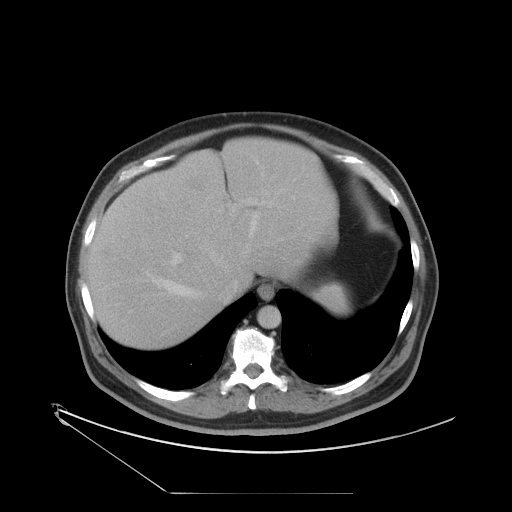 CT, Image size 512x512
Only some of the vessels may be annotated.
The liver tumor lies within rect(188, 174, 205, 192). The largest 15 hepatic vessel regions (of 18) are bounded by rect(240, 198, 264, 205); rect(225, 266, 228, 272); rect(251, 212, 260, 234); rect(200, 239, 224, 264); rect(228, 203, 236, 215); rect(144, 279, 148, 280); rect(226, 247, 230, 252); rect(266, 192, 268, 195); rect(253, 157, 258, 164); rect(260, 166, 262, 168); rect(151, 278, 199, 296); rect(246, 245, 249, 251); rect(261, 172, 262, 179); rect(171, 254, 181, 263); rect(146, 272, 148, 275).